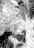 MRI
Segmented structures:
• posterior hippocampus: {"x1": 13, "y1": 33, "x2": 24, "y2": 40}